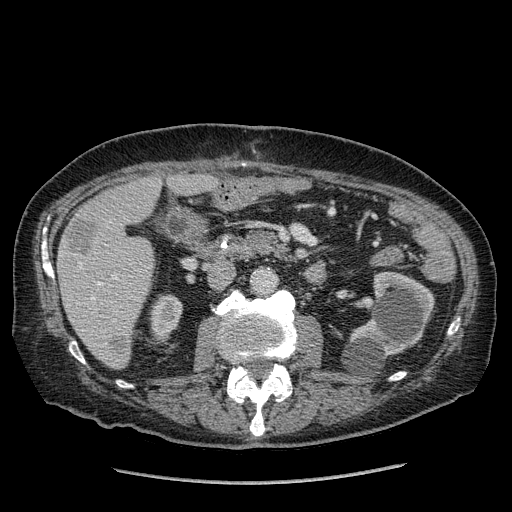

CT scan slice

Annotated regions:
* hepatic lesion: box=[110, 336, 126, 353]; box=[67, 219, 94, 254]
* liver: box=[58, 176, 162, 369]; box=[168, 174, 218, 194]
* kidney: box=[350, 272, 434, 356]; box=[151, 296, 181, 338]